Slice 12/34. Hippocampus. Field of view 34x53 mm. MR image.

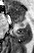

<segmentation>
  <posterior_hippocampus>(left=20, top=24, right=22, bottom=26)</posterior_hippocampus>
  <anterior_hippocampus>(left=7, top=5, right=25, bottom=22)</anterior_hippocampus>
</segmentation>